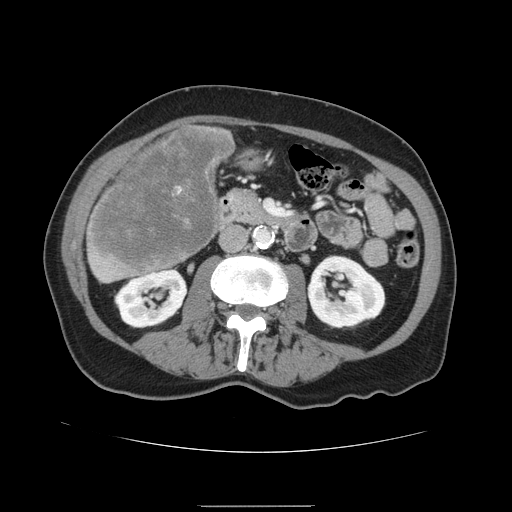

CT scan slice. Liver.

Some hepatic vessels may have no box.
liver_tumor:
  - 90:129:231:269